Abdomen; CT image

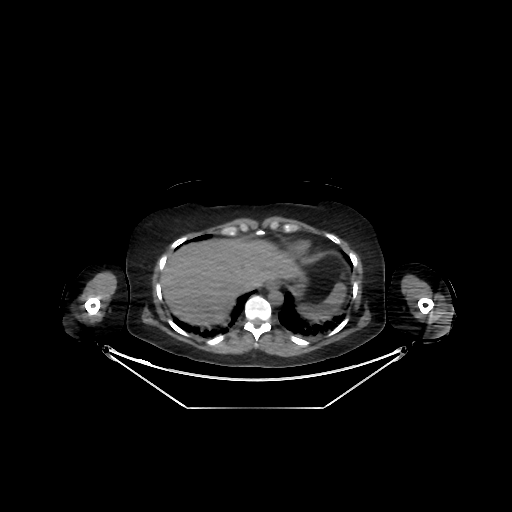
Liver: (x1=160, y1=236, x2=301, y2=326).